Field of view 385 mm wide, 2.50 mm slice spacing, Slice 26/76, CT scan slice
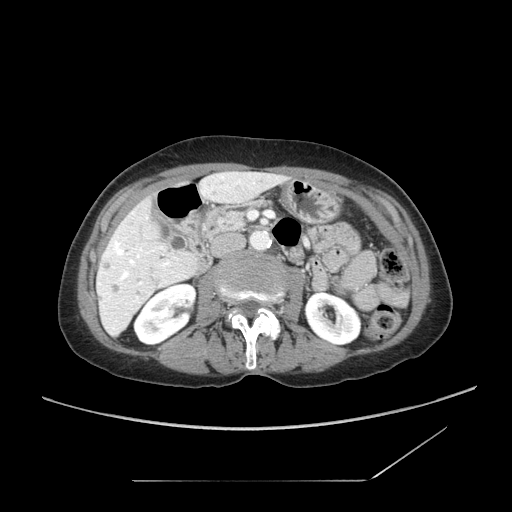 pancreatic_tumor:
  - region(208, 212, 225, 225)
pancreas:
  - region(206, 201, 266, 240)